Abdomen, CT image, 512x512 px, Slice 331/845
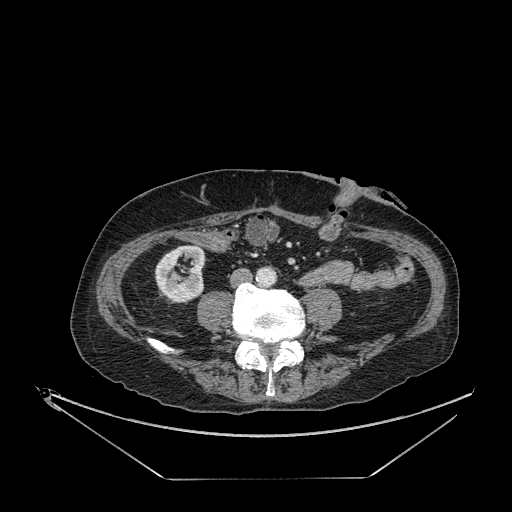
Annotated regions:
- kidney: (155,246,204,301)